CT image. Image width 427 mm.
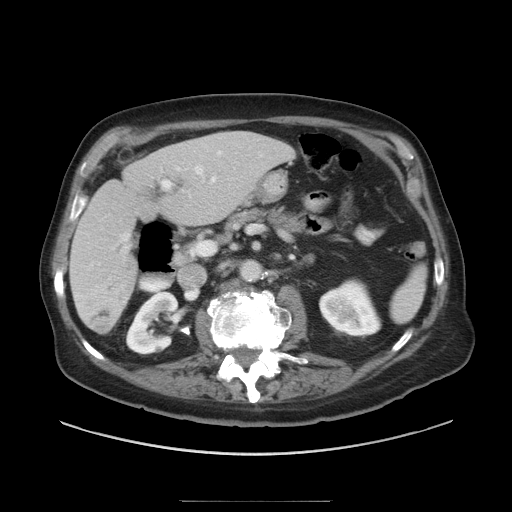

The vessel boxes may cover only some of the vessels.
8 hepatic vessel regions appear at (218, 151, 221, 154), (124, 247, 126, 249), (123, 236, 126, 239), (195, 165, 205, 181), (182, 188, 190, 196), (161, 180, 172, 190), (190, 241, 214, 255), (211, 177, 215, 182). The liver tumor is bounded by (91, 308, 113, 328).